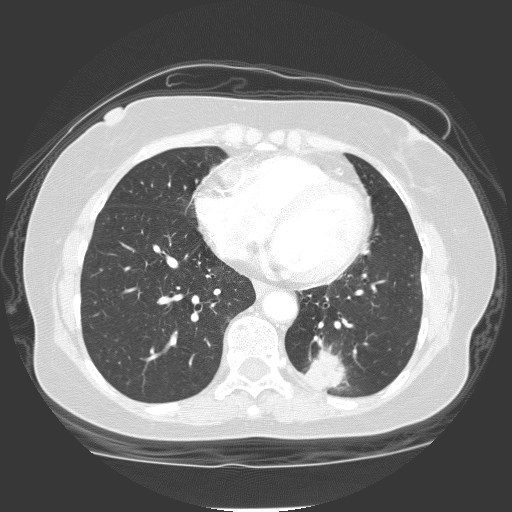
CT; Image size 512x512
The lung tumor is bounded by 304, 350, 344, 390.